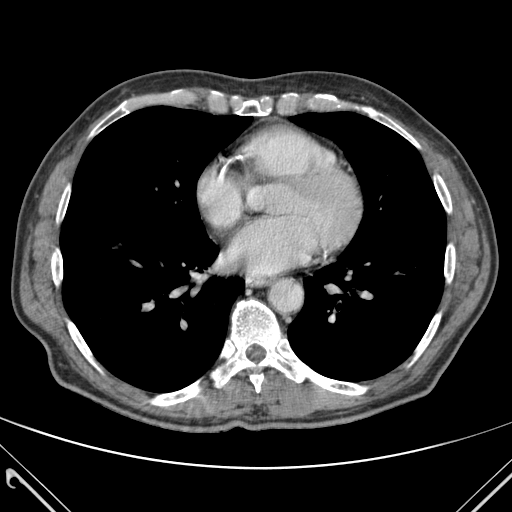
512x512 | CT | Thorax

2 lung regions are bounded by 60,106,252,392; 288,112,446,381. 12 bone regions are bounded by 233,100,273,115; 434,175,451,212; 212,299,366,395; 56,186,69,227; 51,245,62,288; 444,245,455,281; 315,94,340,104; 151,381,199,405; 68,322,99,369; 362,108,419,147; 414,314,440,359; 90,101,131,135.